CT scan slice; Field of view 339 mm wide, 0.80 mm slice spacing
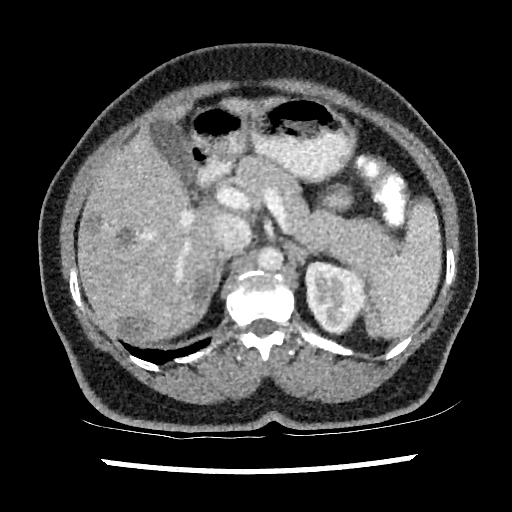
{
  "liver_lesion": [
    "box(116, 228, 135, 247)",
    "box(85, 215, 99, 233)",
    "box(194, 272, 211, 307)",
    "box(117, 316, 143, 340)"
  ],
  "kidney": [
    "box(306, 262, 365, 332)"
  ],
  "liver": [
    "box(261, 98, 278, 107)",
    "box(78, 127, 218, 342)",
    "box(164, 103, 186, 121)",
    "box(223, 100, 255, 114)"
  ]
}